Slice 106 of 155
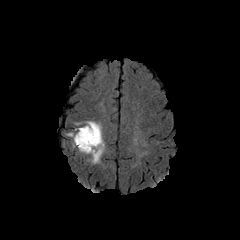
FLAIR MR image.
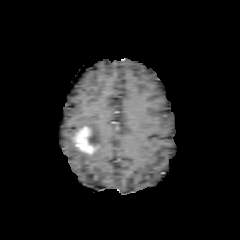
T1-weighted MRI.
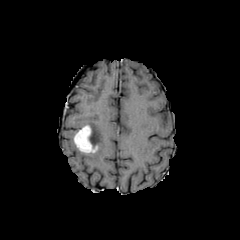
Post-contrast T1-weighted magnetic resonance.
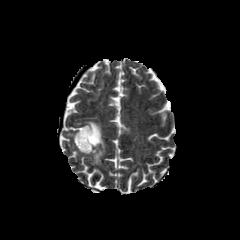
Same slice, T2-weighted magnetic resonance.
The enhancing tumor appears at region(74, 125, 98, 153). The edema lies within region(84, 121, 104, 163). The non-enhancing tumor core appears at region(89, 127, 94, 144).